FLAIR MRI.
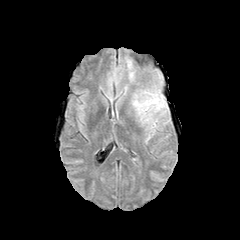
T1-weighted MRI.
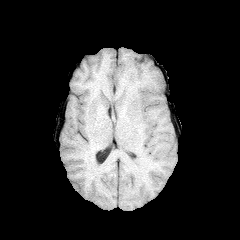
Post-contrast T1-weighted MR image.
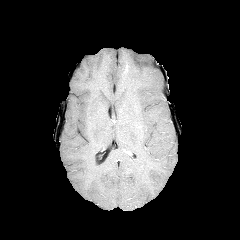
T2-weighted MR.
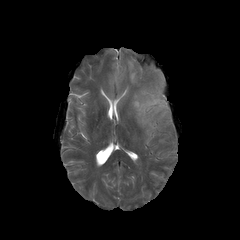
* edema: x1=132 y1=88 x2=166 y2=132